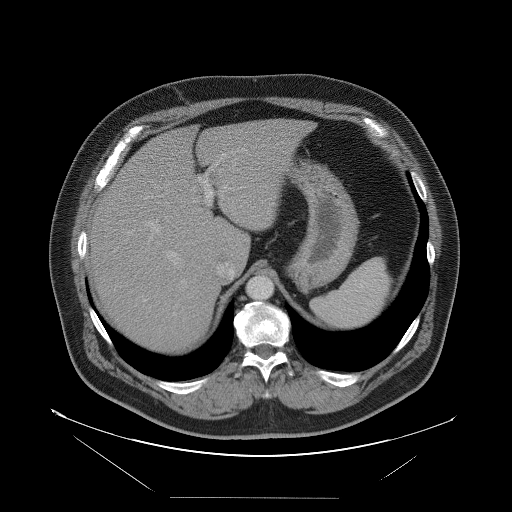 Abdomen, Image size 512x512, Computed tomography
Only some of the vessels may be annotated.
Hepatic vessel = rect(221, 153, 225, 157); rect(219, 185, 225, 194); rect(167, 251, 177, 257); rect(146, 221, 160, 232); rect(176, 304, 177, 305); rect(143, 299, 146, 301); rect(231, 151, 233, 153); rect(198, 173, 213, 204).